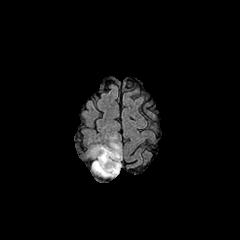
FLAIR MR.
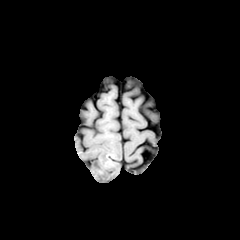
Same slice, T1-weighted MRI.
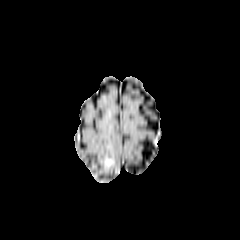
Same slice, post-contrast T1-weighted magnetic resonance.
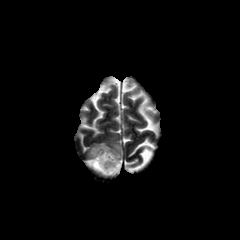
T2-weighted MR.
Enhancing tumor: bounding box {"x1": 105, "y1": 158, "x2": 113, "y2": 165}.
Edema: bounding box {"x1": 90, "y1": 136, "x2": 121, "y2": 177}.
Non-enhancing tumor core: bounding box {"x1": 101, "y1": 154, "x2": 119, "y2": 173}.